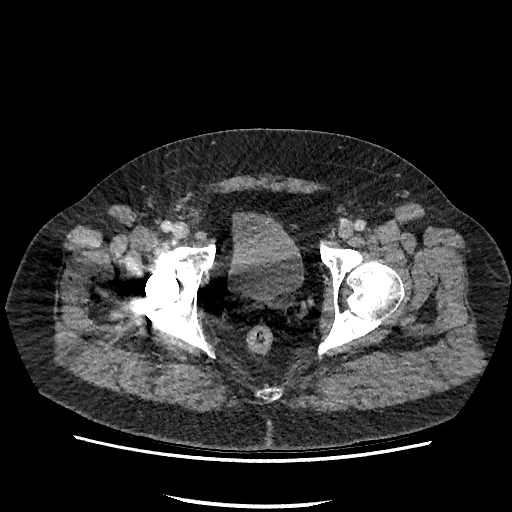

CT scan slice | Pelvis
The urinary bladder is located at rect(228, 212, 303, 304).